CT slice; Slice 63 of 771

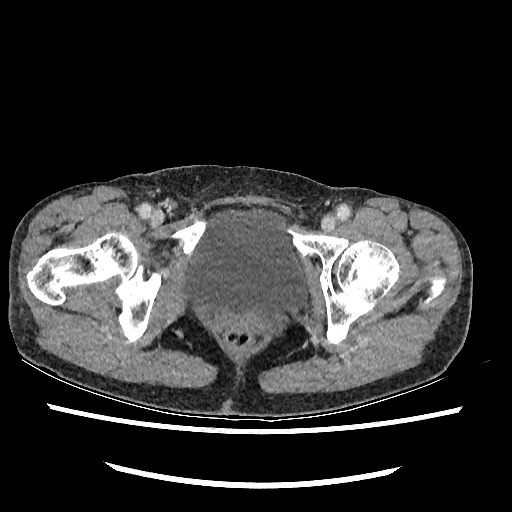 The urinary bladder appears at left=180, top=208, right=309, bottom=329.